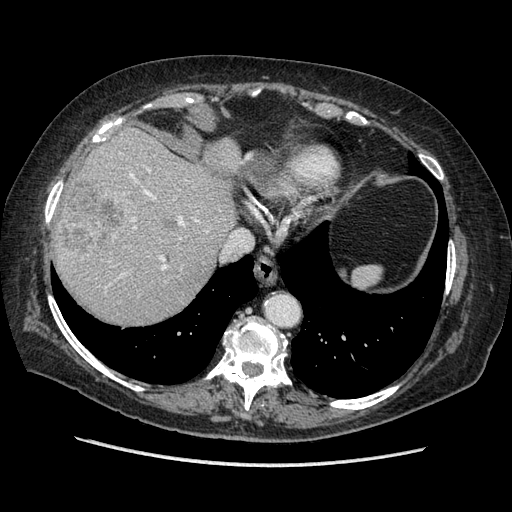
CT, Abdomen, 512x512
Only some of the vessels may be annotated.
The liver tumor lies within box(58, 180, 133, 250). 7 hepatic vessel regions are located at box(178, 218, 182, 223); box(122, 273, 125, 274); box(161, 261, 165, 268); box(132, 217, 135, 227); box(144, 190, 151, 195); box(160, 256, 163, 259); box(130, 175, 134, 179).